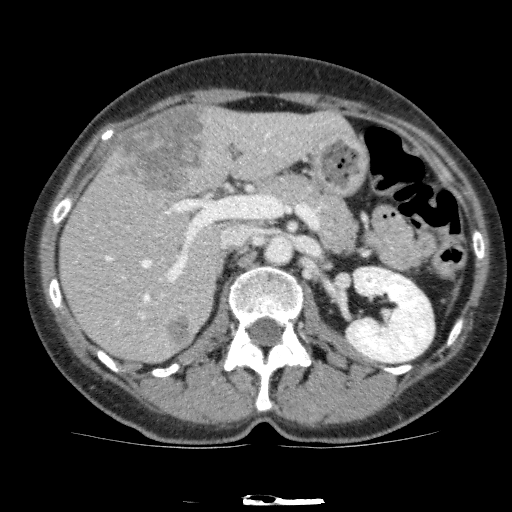

CT scan slice
Liver: bounding box (59,106,355,362).
Focal liver lesion: bounding box (112,106,207,194), (164,314,191,348).
Kidney: bounding box (346,267,433,362).